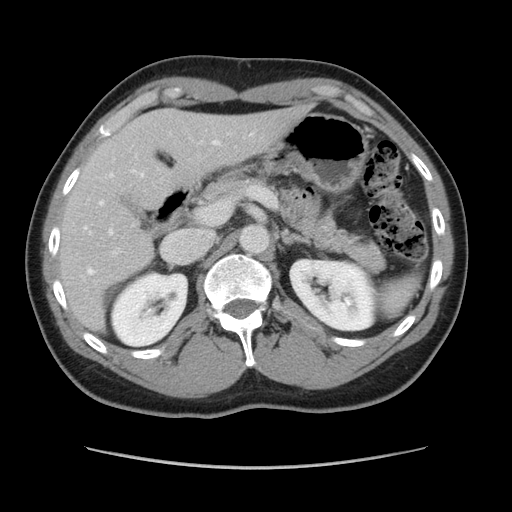
Liver; CT scan slice; Image size 512x512

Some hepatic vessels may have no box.
14 hepatic vessel regions appear at <box>213,141,220,144</box>, <box>228,133,230,134</box>, <box>109,229,112,234</box>, <box>89,231,91,234</box>, <box>170,132,171,134</box>, <box>200,141,203,143</box>, <box>131,169,143,176</box>, <box>110,173,113,177</box>, <box>99,201,104,205</box>, <box>87,267,94,274</box>, <box>84,226,87,229</box>, <box>82,276,85,280</box>, <box>251,133,253,135</box>, <box>112,248,119,254</box>.